Slice 537/689 | Thorax | Field of view 360 mm wide, 0.80 mm slice spacing | CT image 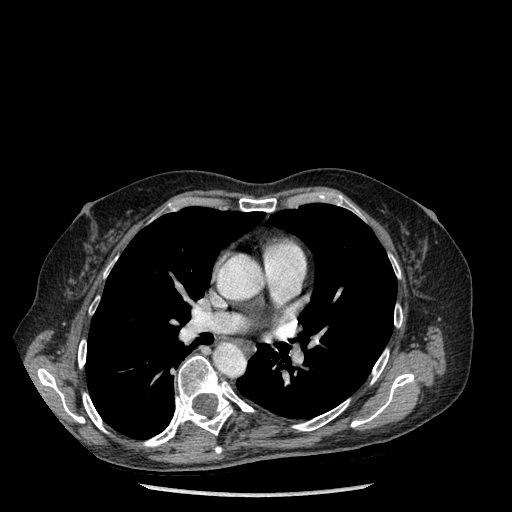

14 bone regions appear at x1=389 y1=254 x2=400 y2=278, x1=337 y1=195 x2=362 y2=217, x1=89 y1=297 x2=99 y2=314, x1=164 y1=203 x2=175 y2=211, x1=394 y1=304 x2=402 y2=327, x1=78 y1=340 x2=86 y2=368, x1=371 y1=349 x2=388 y2=384, x1=103 y1=257 x2=116 y2=277, x1=143 y1=355 x2=254 y2=446, x1=292 y1=399 x2=349 y2=431, x1=239 y1=197 x2=276 y2=212, x1=83 y1=393 x2=107 y2=432, x1=351 y1=373 x2=414 y2=427, x1=37 y1=368 x2=84 y2=423. 2 lung regions are located at x1=236 y1=203 x2=396 y2=418, x1=86 y1=206 x2=264 y2=439.